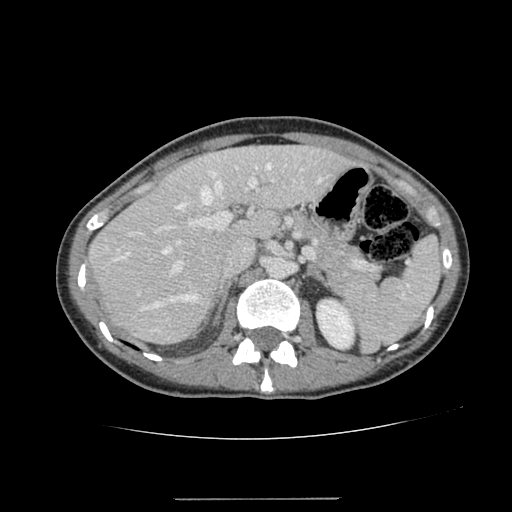 Liver. CT slice.
liver: (90, 144, 352, 343) | kidney: (317, 300, 353, 348)